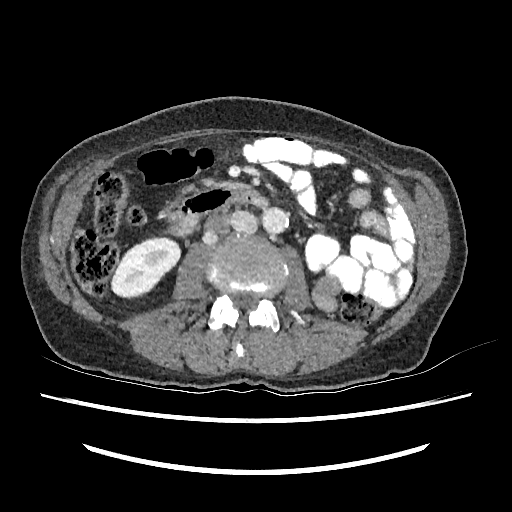 Computed tomography, Abdomen
kidney: 112:238:179:296